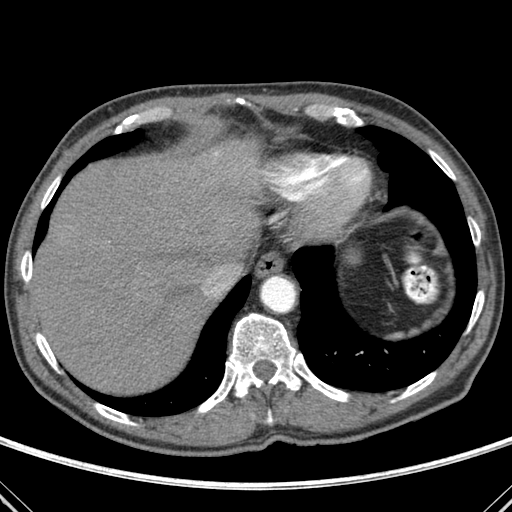 CT, Abdomen
Segmented structures:
* liver: <bbox>32, 140, 258, 395</bbox>
* lung: <bbox>36, 129, 143, 247</bbox>, <bbox>73, 275, 251, 416</bbox>, <bbox>292, 126, 476, 391</bbox>
* bone: <bbox>21, 251, 32, 282</bbox>, <bbox>429, 150, 455, 179</bbox>, <bbox>198, 313, 349, 412</bbox>, <bbox>400, 372, 436, 398</bbox>, <bbox>467, 291, 484, 331</bbox>, <bbox>36, 333, 57, 370</bbox>, <bbox>94, 403, 135, 425</bbox>, <bbox>41, 176, 60, 208</bbox>, <bbox>470, 219, 480, 245</bbox>